CT scan slice.

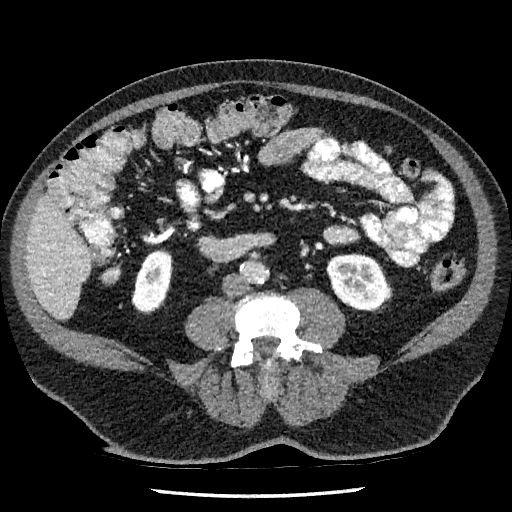
2 kidney regions are bounded by (x1=327, y1=255, x2=389, y2=309), (x1=133, y1=252, x2=170, y2=311). The liver appears at (x1=27, y1=193, x2=90, y2=318).